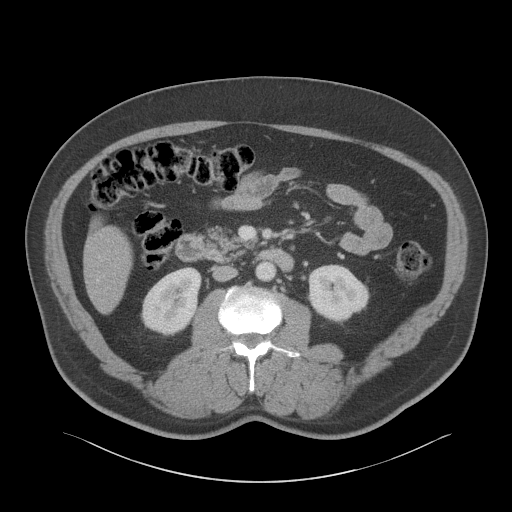 CT image

The liver appears at 84 224 131 311. 2 kidney regions are located at 310 265 367 320, 143 269 199 333.